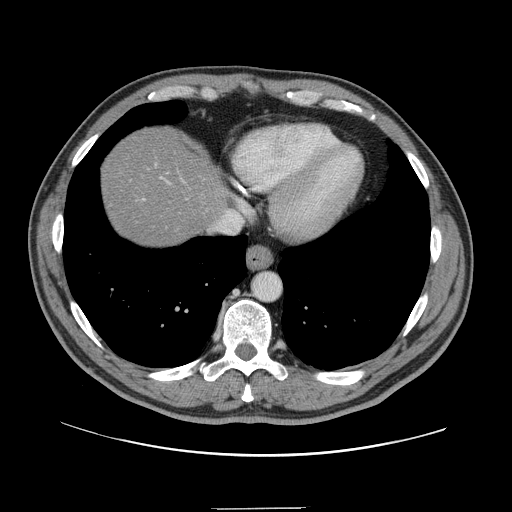 CT scan slice, 512x512
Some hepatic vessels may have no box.
Findings:
* hepatic vessel: [161, 177, 164, 179]